CT slice, Slice 48/97
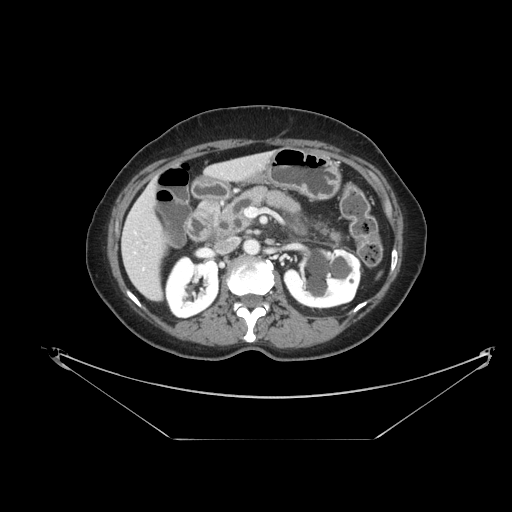
The pancreas is bounded by 212 186 342 241.